CT 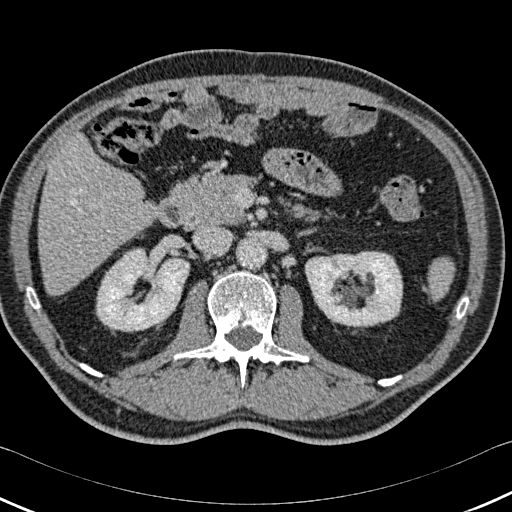 Annotated regions:
- bone: bbox=[378, 376, 401, 385]; bbox=[27, 287, 39, 308]; bbox=[457, 298, 468, 318]; bbox=[80, 364, 102, 376]; bbox=[174, 271, 308, 387]
- liver: bbox=[39, 134, 154, 294]
- kidney: bbox=[306, 252, 401, 325]; bbox=[97, 249, 188, 330]